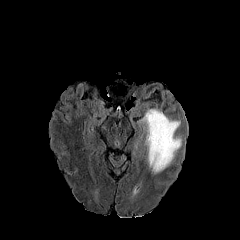
FLAIR MR image.
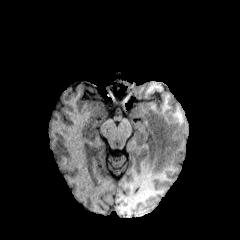
T1-weighted magnetic resonance.
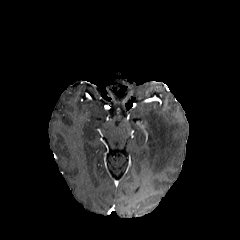
Post-contrast T1-weighted MR image.
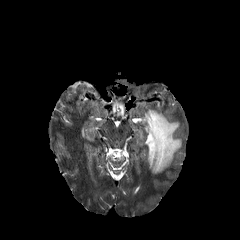
T2-weighted magnetic resonance.
Edema: (left=142, top=109, right=181, bottom=175).